MRI slice 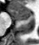
{"anterior_hippocampus": ["9, 8, 31, 20"]}